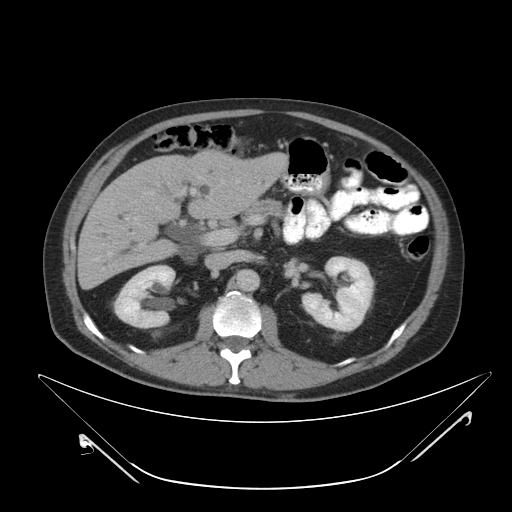
512x512 px; CT scan slice
The pancreas is bounded by 245,199,282,215.